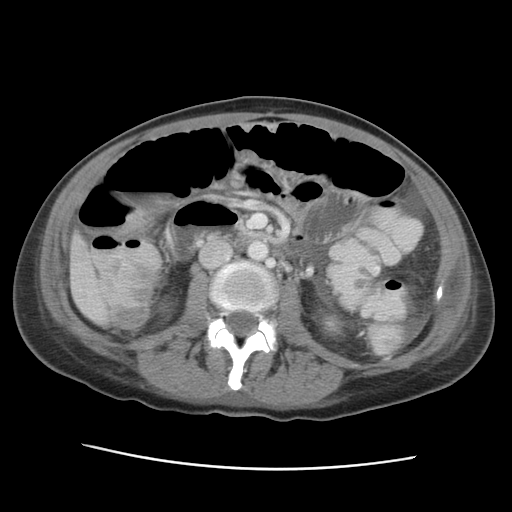

Computed tomography, Liver, Image size 512x512
liver: box=[71, 235, 108, 319]